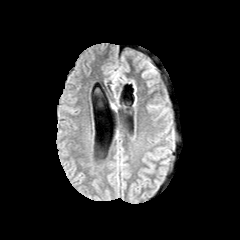
FLAIR MRI.
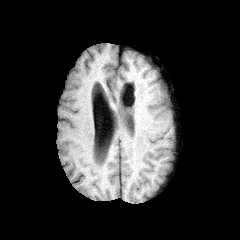
T1-weighted magnetic resonance.
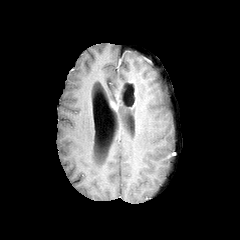
Same slice, post-contrast T1-weighted MR image.
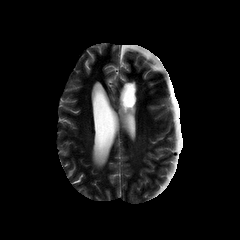
Same slice, T2-weighted MR.
Image size 240x240
* edema: 111, 72, 118, 86